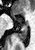 Magnetic resonance
{
  "posterior_hippocampus": [
    "left=16, top=24, right=27, bottom=40"
  ]
}